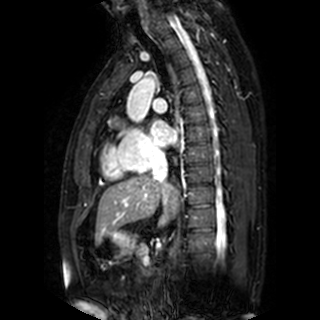
MRI; Heart
The left atrium appears at 149 120 176 146.